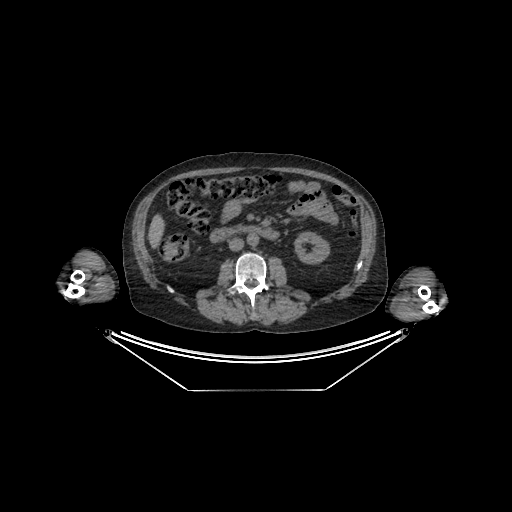

CT slice; 512x512 px
* liver: bbox=[148, 215, 164, 247]
* kidney: bbox=[294, 232, 329, 264]